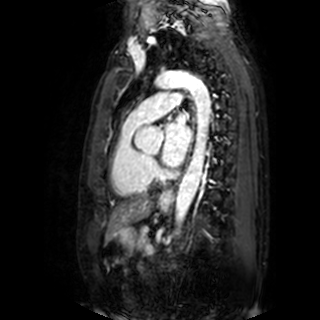

Heart | Magnetic resonance

{
  "left_atrium": [
    "162, 113, 191, 166"
  ]
}